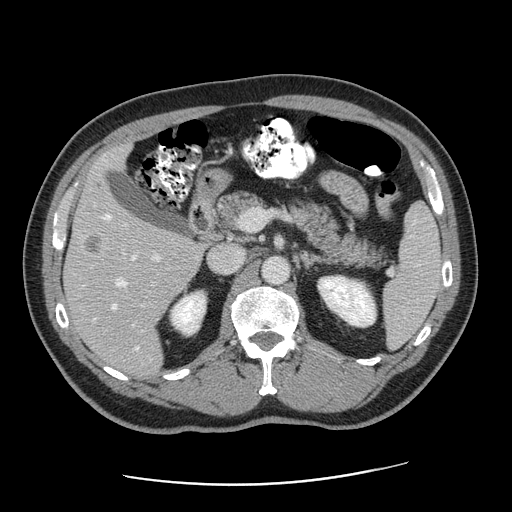
CT slice | Liver

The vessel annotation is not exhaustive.
<segmentation>
  <liver_tumor>95 181 104 190, 80 232 107 257</liver_tumor>
  <hepatic_vessel>104 215 110 218, 152 253 159 259, 117 278 126 285, 94 318 95 320, 135 347 137 349, 209 244 244 273, 113 304 116 308, 134 255 136 257, 239 215 249 231</hepatic_vessel>
</segmentation>